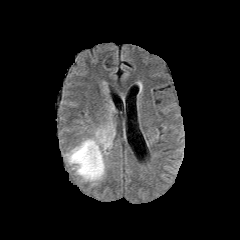
FLAIR MR.
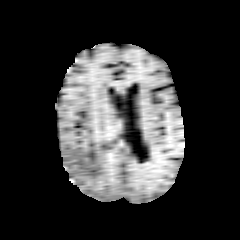
T1-weighted MR.
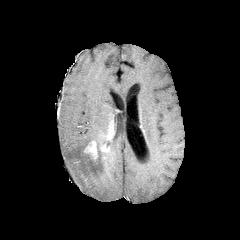
Post-contrast T1-weighted magnetic resonance of the same slice.
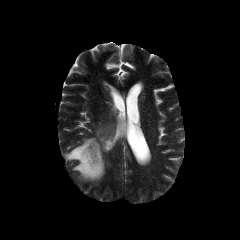
T2-weighted magnetic resonance.
The non-enhancing tumor core is bounded by <box>82,146,96,160</box>. 2 enhancing tumor regions appear at <box>100,144,109,151</box>, <box>84,140,97,159</box>. The edema lies within <box>64,125,113,184</box>.